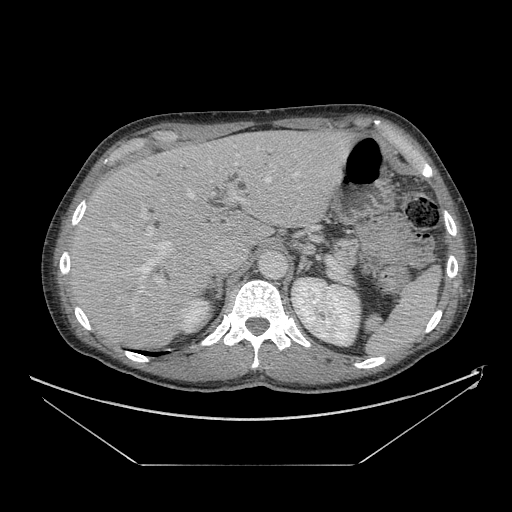 512x512 px. CT slice.
Pancreas — [x1=331, y1=237, x2=358, y2=266].